CT slice; Abdomen

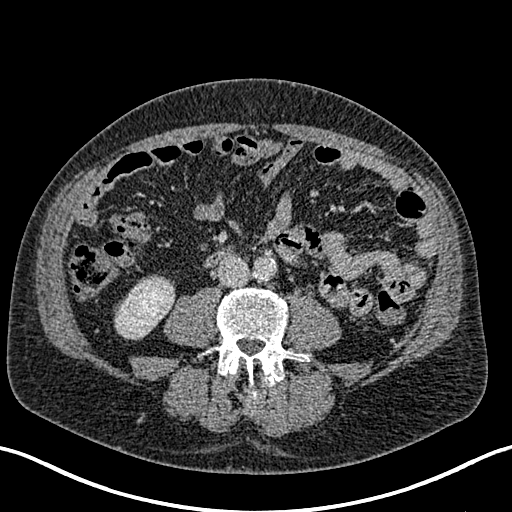 kidney:
  - left=112, top=280, right=171, bottom=338